Liver, Image width 437 mm, Computed tomography, 512x512
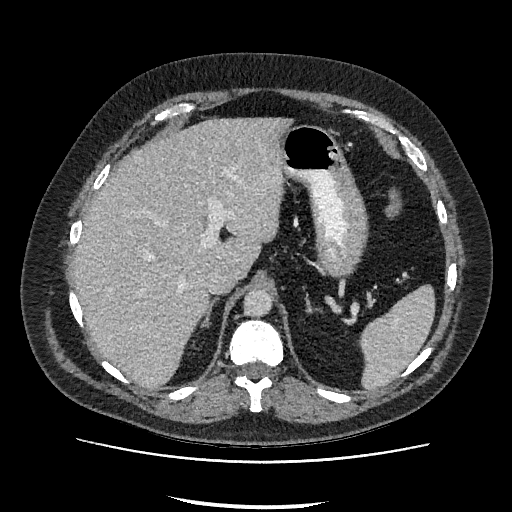 liver:
  - rect(76, 119, 289, 386)